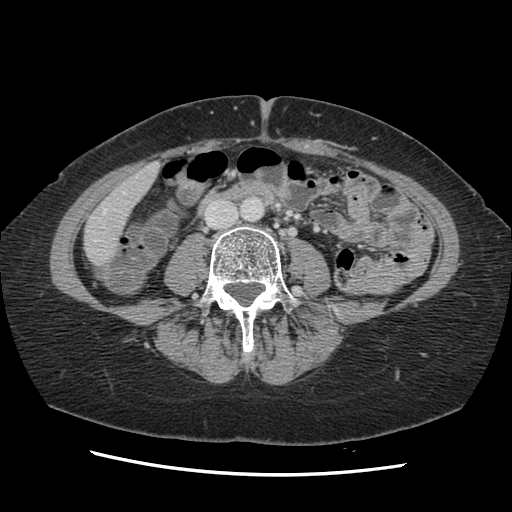
Liver. Image size 512x512. CT image.

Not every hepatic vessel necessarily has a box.
Hepatic vessel: (103, 210, 105, 213), (95, 239, 99, 240).